FLAIR MR.
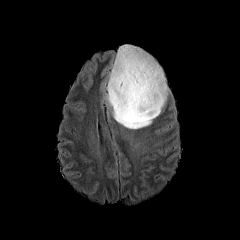
T1-weighted MR.
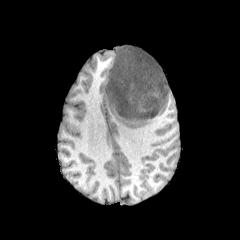
Post-contrast T1-weighted MR.
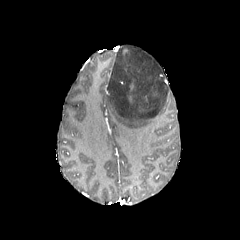
T2-weighted MR.
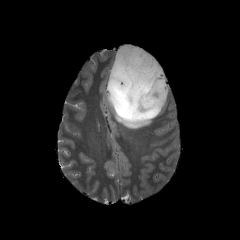
Head.
2 edema regions appear at {"x1": 100, "y1": 75, "x2": 108, "y2": 96}, {"x1": 107, "y1": 45, "x2": 170, "y2": 129}.